512x512; CT image; Liver

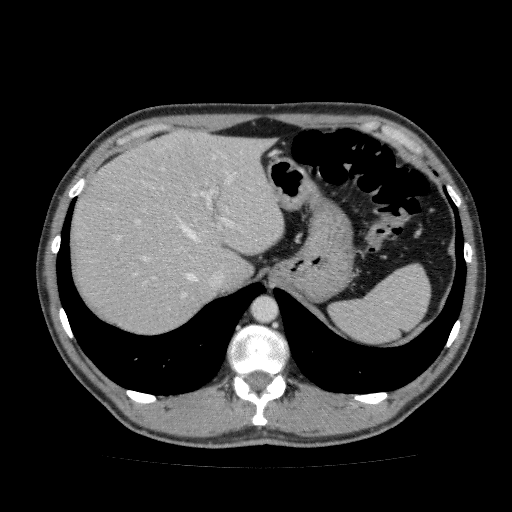
* liver: bbox(71, 130, 284, 336)